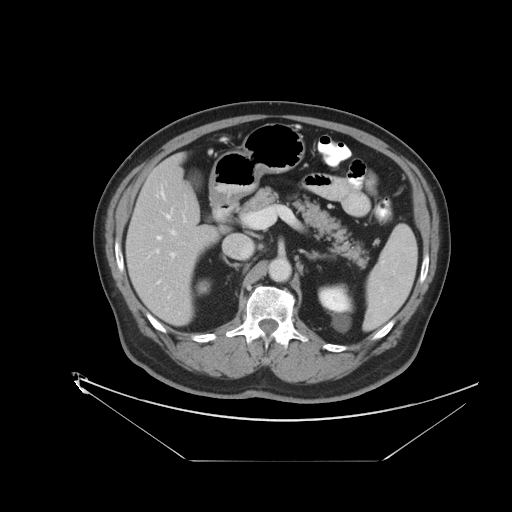

Computed tomography | 512x512 px | Liver
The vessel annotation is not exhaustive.
9 hepatic vessel regions appear at {"x1": 156, "y1": 249, "x2": 159, "y2": 252}, {"x1": 171, "y1": 230, "x2": 175, "y2": 234}, {"x1": 161, "y1": 188, "x2": 164, "y2": 198}, {"x1": 166, "y1": 214, "x2": 170, "y2": 218}, {"x1": 157, "y1": 236, "x2": 160, "y2": 239}, {"x1": 183, "y1": 216, "x2": 185, "y2": 221}, {"x1": 157, "y1": 280, "x2": 160, "y2": 283}, {"x1": 168, "y1": 295, "x2": 170, "y2": 296}, {"x1": 170, "y1": 252, "x2": 174, "y2": 257}.